240x240 px
FLAIR MR.
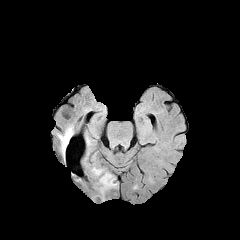
T1-weighted MR.
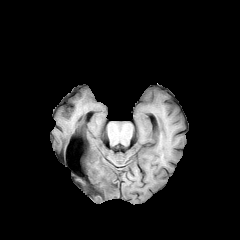
Post-contrast T1-weighted magnetic resonance.
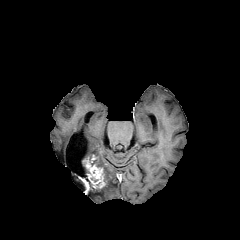
T2-weighted magnetic resonance.
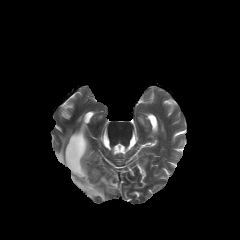
Enhancing tumor: l=84, t=158, r=104, b=188.
Non-enhancing tumor core: l=81, t=175, r=98, b=187.
Edema: l=59, t=130, r=73, b=154; l=92, t=157, r=118, b=198.